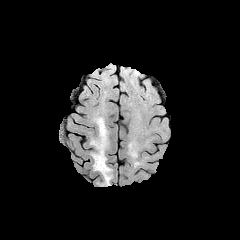
FLAIR MR.
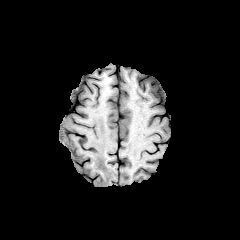
T1-weighted MRI.
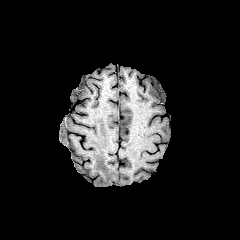
Same slice, post-contrast T1-weighted MRI.
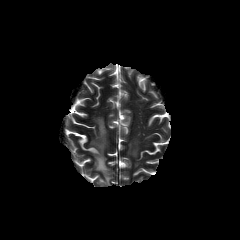
T2-weighted MR.
Brain.
* edema: <bbox>90, 118, 111, 184</bbox>